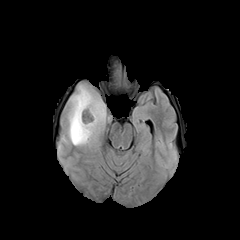
FLAIR MR.
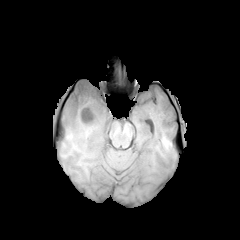
T1-weighted MR image.
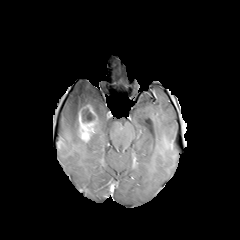
Post-contrast T1-weighted MR image of the same slice.
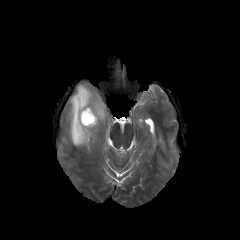
Same slice, T2-weighted MR image.
Image size 240x240
The edema is at <bbox>65, 83, 106, 148</bbox>. The enhancing tumor lies within <bbox>78, 112, 97, 142</bbox>. The non-enhancing tumor core is located at <bbox>80, 105, 98, 123</bbox>.